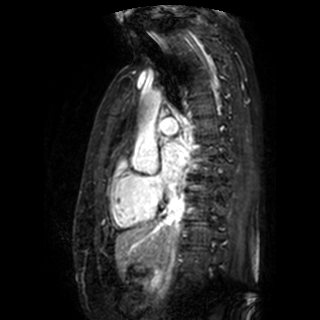

Magnetic resonance | Image size 320x320
Left atrium at box(162, 142, 189, 179).